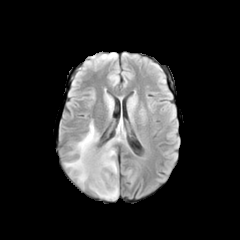
FLAIR MRI.
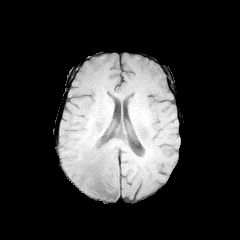
T1-weighted MRI of the same slice.
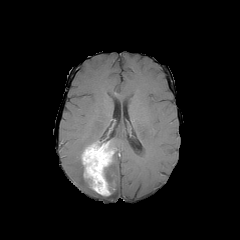
Same slice, post-contrast T1-weighted MR image.
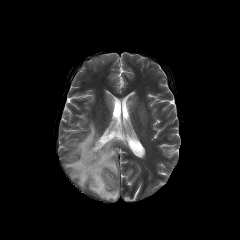
Same slice, T2-weighted MR.
{
  "edema": [
    "<box>64,121,100,187</box>",
    "<box>97,152,118,200</box>",
    "<box>111,121,127,146</box>"
  ],
  "non-enhancing_tumor_core": [
    "<box>88,140,106,147</box>"
  ],
  "enhancing_tumor": [
    "<box>81,141,114,195</box>"
  ]
}